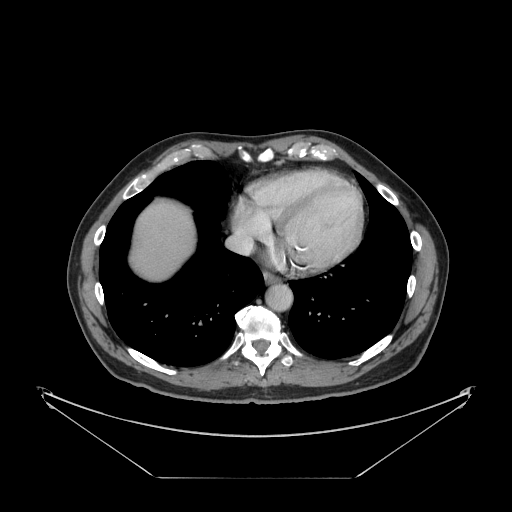

CT

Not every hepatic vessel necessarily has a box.
Hepatic vessel: bounding box 230, 228, 251, 252; 250, 227, 260, 235.